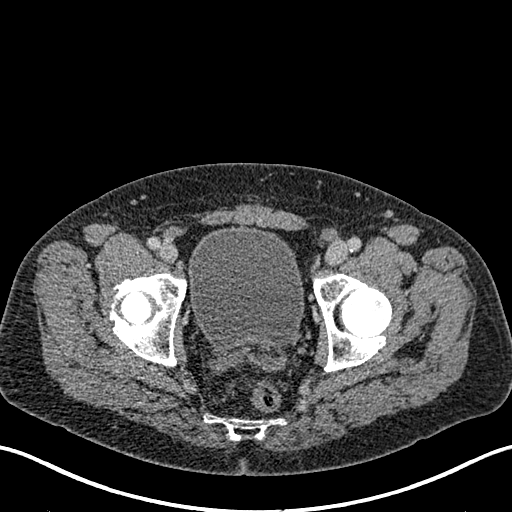 Computed tomography | Lower abdomen

The urinary bladder lies within box=[188, 225, 303, 345].